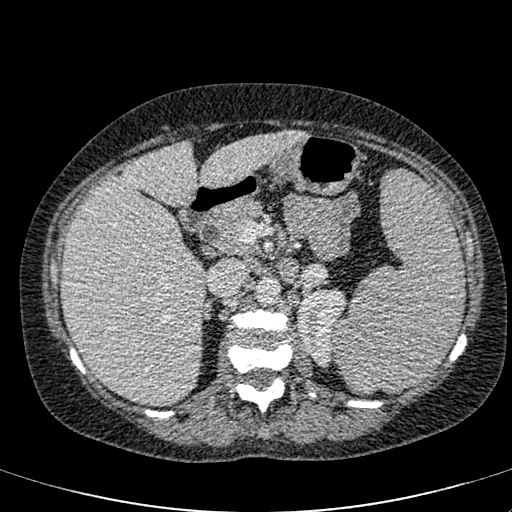
CT slice
Segmented structures:
- kidney: box=[297, 290, 345, 365]
- liver: box=[63, 142, 204, 404]; box=[198, 131, 305, 188]